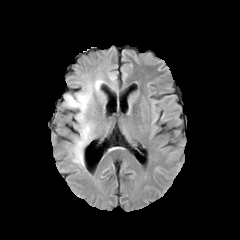
FLAIR magnetic resonance.
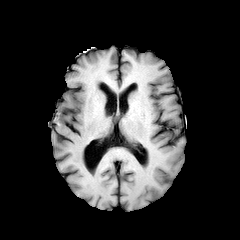
T1-weighted MR of the same slice.
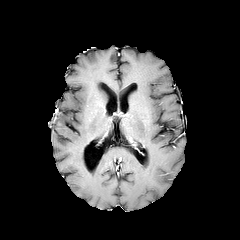
Same slice, post-contrast T1-weighted MR.
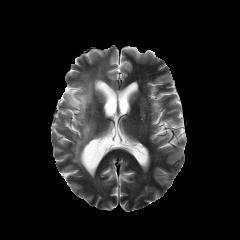
T2-weighted MRI.
Brain
<segmentation>
  <edema>[x1=62, y1=72, x2=117, y2=168]</edema>
</segmentation>